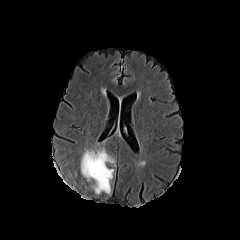
FLAIR magnetic resonance.
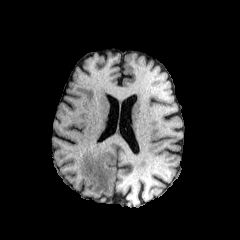
T1-weighted MRI.
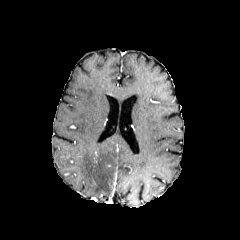
Post-contrast T1-weighted magnetic resonance.
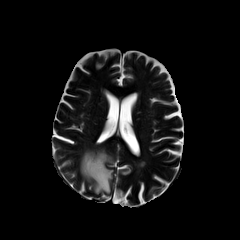
Same slice, T2-weighted magnetic resonance.
{
  "edema": [
    {"x1": 80, "y1": 149, "x2": 114, "y2": 194}
  ]
}